Computed tomography; 512x512 px; Slice index 15; Abdomen
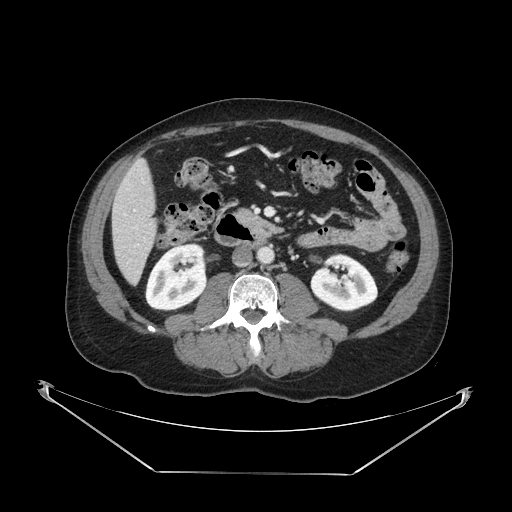 The pancreas is located at 233,207,280,237.